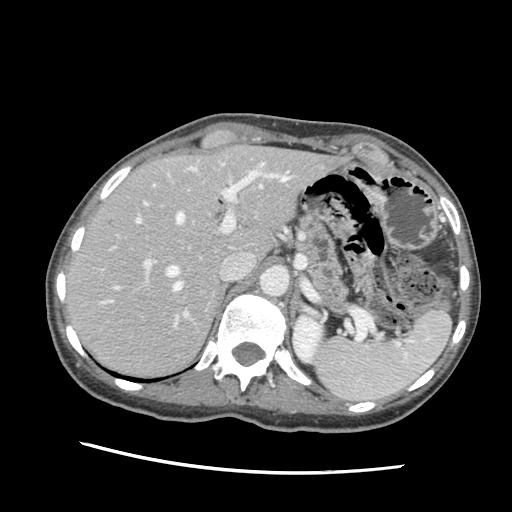
CT scan slice.

<segmentation>
  <pancreas>302, 217, 346, 309</pancreas>
</segmentation>